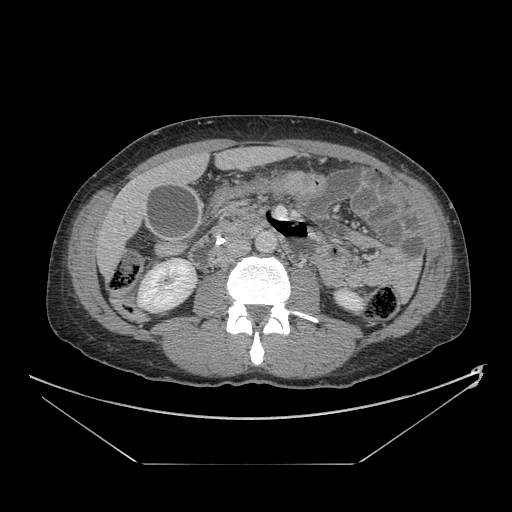
512x512 | CT

Pancreas: bbox(220, 202, 266, 239).